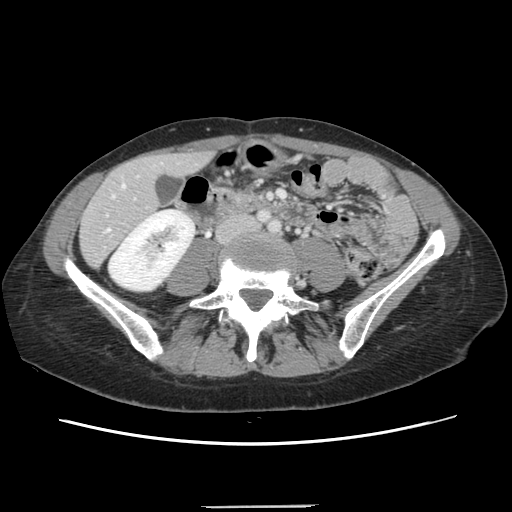
Abdomen | CT scan slice
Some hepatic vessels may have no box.
{"hepatic_vessel": ["rect(111, 195, 114, 197)", "rect(122, 184, 124, 187)", "rect(105, 229, 109, 231)"]}